240x240 px; Head
FLAIR MR image.
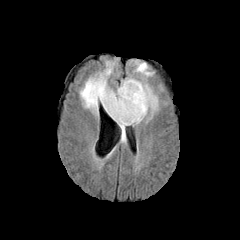
T1-weighted MR.
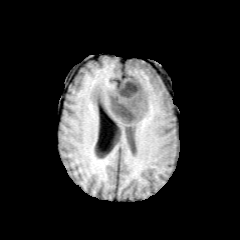
Post-contrast T1-weighted MR.
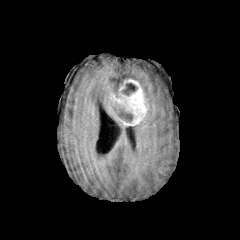
T2-weighted MRI.
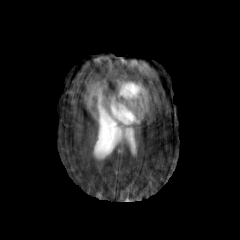
2 non-enhancing tumor core regions appear at <bbox>113, 106, 132, 121</bbox>, <bbox>121, 83, 137, 95</bbox>. The enhancing tumor is located at <bbox>108, 78, 148, 124</bbox>. 2 edema regions are bounded by <bbox>79, 60, 126, 144</bbox>, <bbox>120, 59, 158, 116</bbox>.